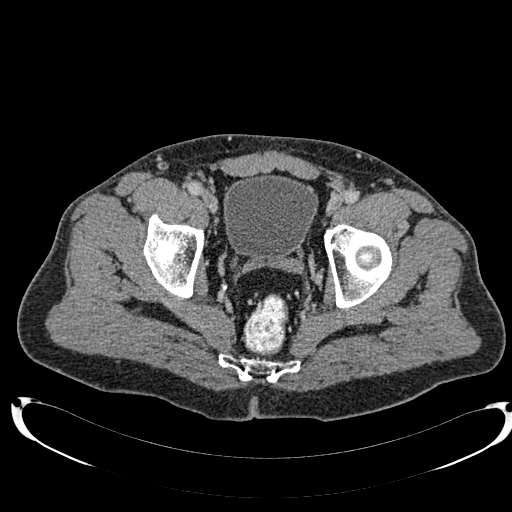 Pelvis. CT scan slice. The urinary bladder lies within 223, 173, 318, 266.